FLAIR MRI.
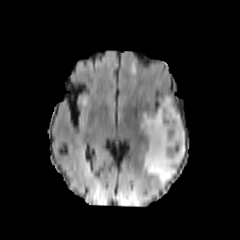
T1-weighted magnetic resonance.
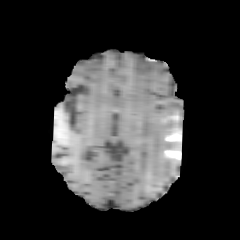
Post-contrast T1-weighted MR.
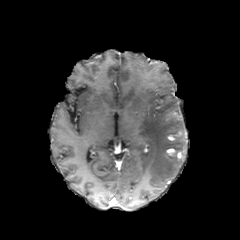
T2-weighted magnetic resonance.
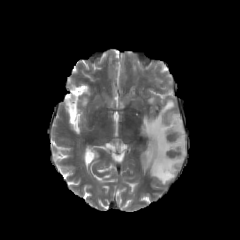
Head.
{
  "edema": [
    "(140,95,186,184)"
  ]
}